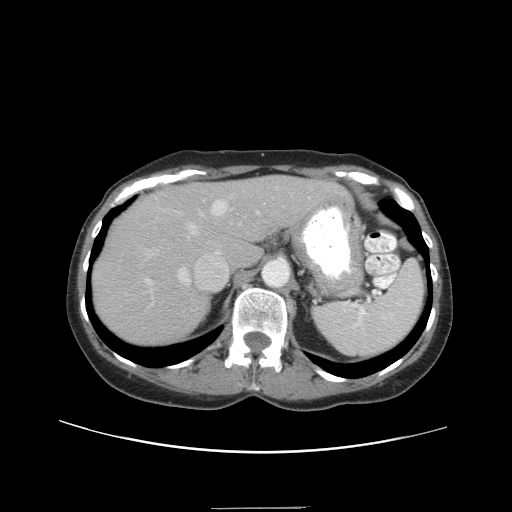 512x512 px | Abdomen | CT image

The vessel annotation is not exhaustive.
<segmentation>
  <hepatic_vessel>[x1=178, y1=268, x2=188, y2=281], [x1=211, y1=200, x2=226, y2=214], [x1=189, y1=225, x2=196, y2=233], [x1=145, y1=278, x2=152, y2=285], [x1=256, y1=211, x2=259, y2=213], [x1=276, y1=187, x2=277, y2=188]</hepatic_vessel>
</segmentation>